Slice index 110; Brain; Image size 240x240
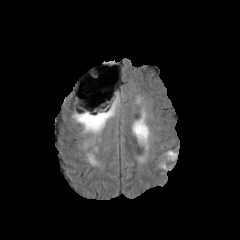
FLAIR MR image.
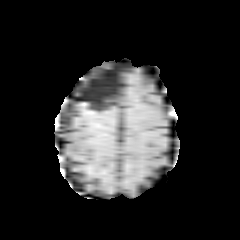
T1-weighted MR.
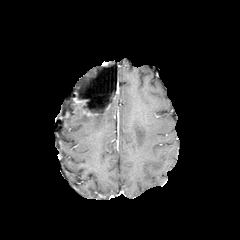
Post-contrast T1-weighted magnetic resonance.
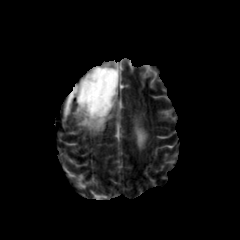
T2-weighted MRI.
<segmentation>
  <edema>72,104,119,136; 164,150,171,159; 132,117,148,147</edema>
  <non-enhancing_tumor_core>81,91,120,117</non-enhancing_tumor_core>
</segmentation>